Slice index 80 | Image size 240x240 | Image width 240 mm
FLAIR MR image.
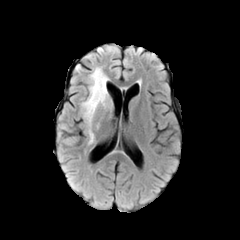
T1-weighted MR.
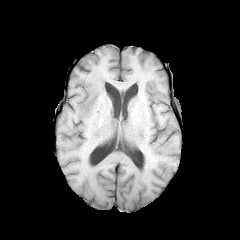
Post-contrast T1-weighted MR.
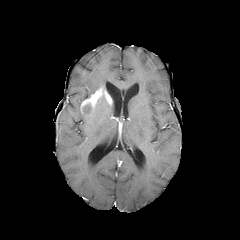
T2-weighted MR.
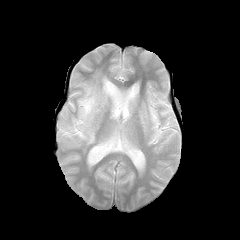
4 edema regions are bounded by (78, 67, 109, 101), (59, 121, 68, 133), (60, 136, 76, 145), (78, 100, 112, 144). The non-enhancing tumor core is at (82, 105, 93, 114). The enhancing tumor appears at (80, 86, 109, 113).